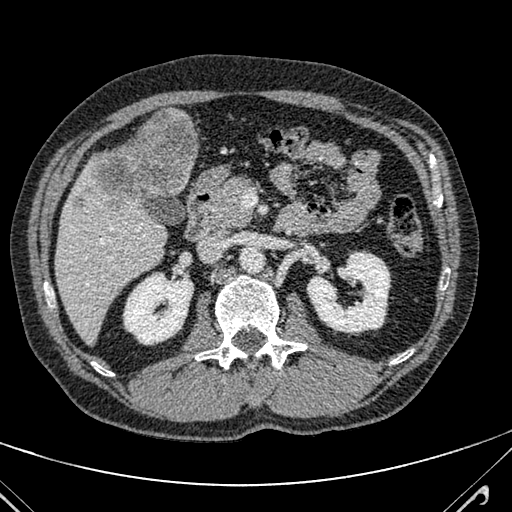

Computed tomography; 512x512
The hepatic lesion is bounded by l=73, t=110, r=195, b=208. 2 liver regions are located at l=173, t=162, r=193, b=193; l=55, t=159, r=166, b=345.